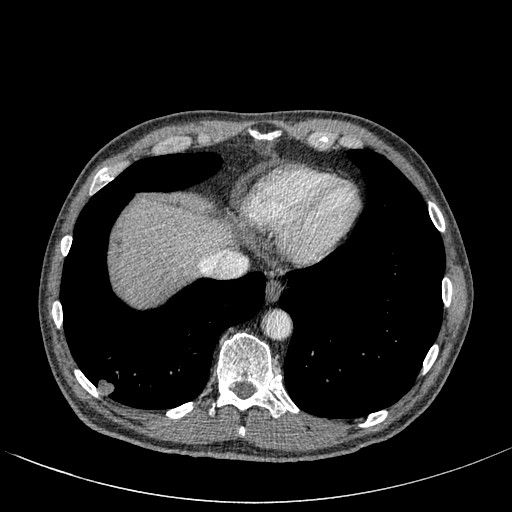

CT scan slice; Image size 512x512

Segmented structures:
- liver: (x1=113, y1=200, x2=230, y2=304)